Field of view 240x240 mm, Slice 67/155
FLAIR MRI.
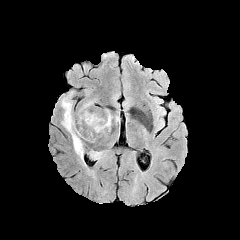
T1-weighted MR.
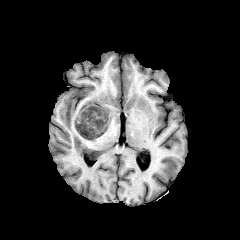
Post-contrast T1-weighted MRI.
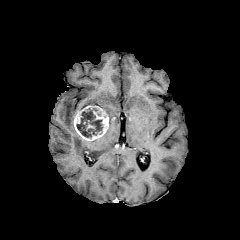
T2-weighted magnetic resonance.
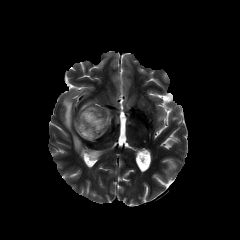
The enhancing tumor is at box=[74, 105, 108, 140]. The non-enhancing tumor core lies within box=[77, 108, 102, 137]. 3 edema regions are located at box=[61, 91, 84, 159]; box=[89, 150, 104, 160]; box=[106, 109, 113, 131].